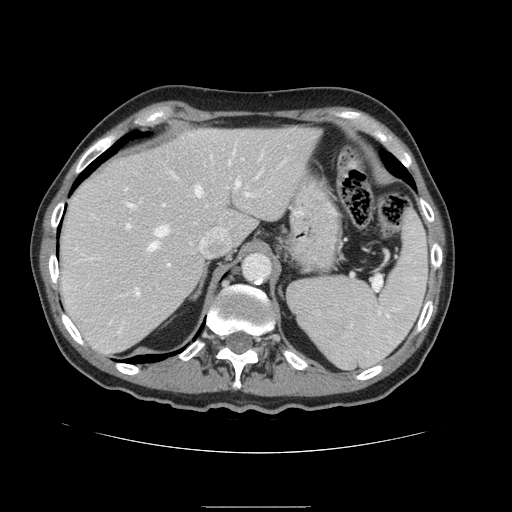

Image size 512x512. CT image.
{
  "spleen": [
    "bbox(287, 212, 427, 369)"
  ]
}